Image width 335 mm. 512x512. Slice 218 of 565. Abdomen. CT slice.

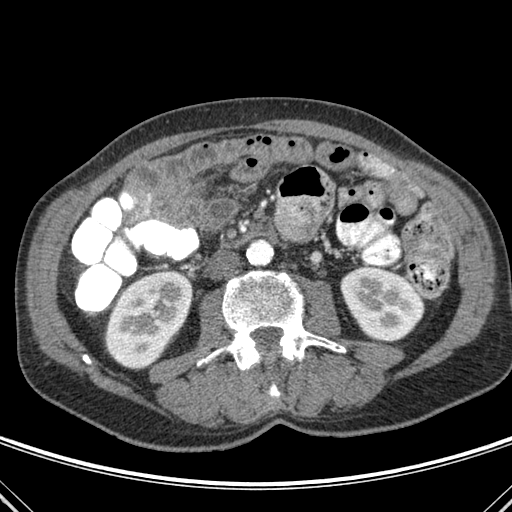

kidney:
  - 107:274:191:367
  - 341:268:422:340
bone:
  - 269:379:279:398
  - 197:271:345:370
  - 83:355:91:363